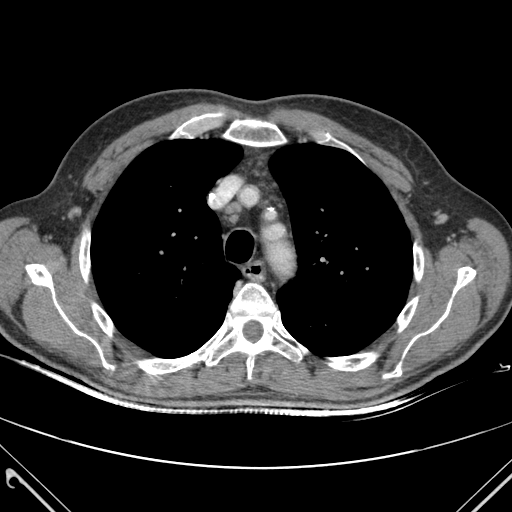

Chest, CT image, 512x512 px
Annotated regions:
- bone: <bbox>79, 233, 89, 281</bbox>, <bbox>383, 363, 401, 377</bbox>, <bbox>92, 303, 112, 335</bbox>, <bbox>404, 267, 475, 354</bbox>, <bbox>398, 297, 417, 331</bbox>, <bbox>413, 243, 423, 280</bbox>, <bbox>26, 264, 113, 368</bbox>, <bbox>224, 119, 285, 146</bbox>, <bbox>329, 353, 376, 370</bbox>, <bbox>171, 113, 226, 137</bbox>, <bbox>322, 133, 353, 153</bbox>, <bbox>138, 283, 307, 378</bbox>
- lung: <bbox>269, 143, 412, 356</bbox>, <bbox>91, 139, 242, 358</bbox>